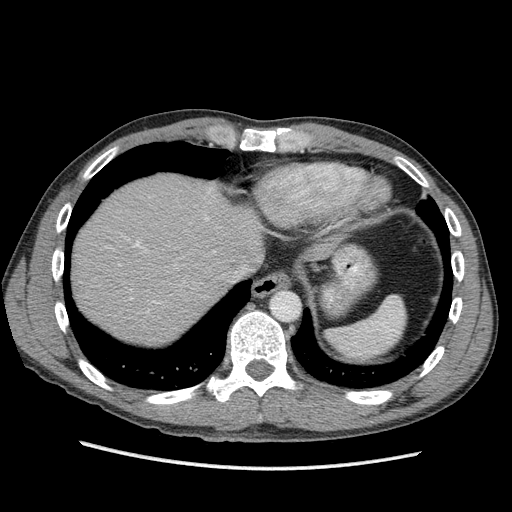 Computed tomography.

The focal liver lesion lies within bbox(77, 278, 88, 288). 2 liver regions are located at bbox(302, 232, 345, 261); bbox(71, 173, 275, 346).